Slice 68 of 102; 512x512; Liver; CT slice; Field of view 451 mm wide, 2.00 mm slice spacing

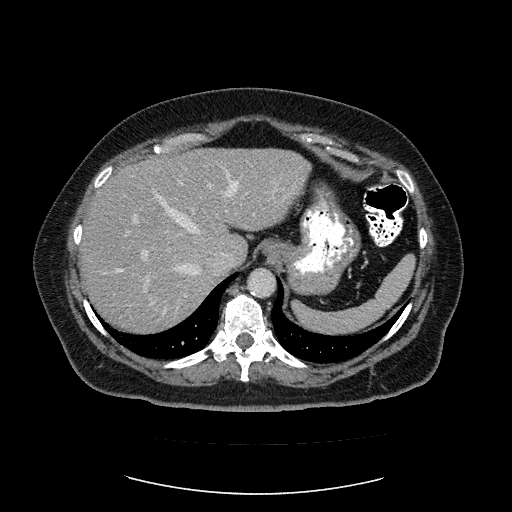 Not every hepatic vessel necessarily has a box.
The most prominent 15 hepatic vessel regions (of 17) are bounded by [x1=208, y1=184, x2=211, y2=187], [x1=104, y1=272, x2=107, y2=273], [x1=224, y1=169, x2=239, y2=195], [x1=142, y1=250, x2=147, y2=260], [x1=151, y1=300, x2=154, y2=304], [x1=133, y1=215, x2=137, y2=222], [x1=179, y1=180, x2=181, y2=184], [x1=143, y1=273, x2=149, y2=290], [x1=280, y1=184, x2=295, y2=202], [x1=115, y1=268, x2=122, y2=271], [x1=155, y1=193, x2=198, y2=231], [x1=164, y1=308, x2=165, y2=312], [x1=192, y1=208, x2=194, y2=212], [x1=176, y1=265, x2=199, y2=274], [x1=126, y1=231, x2=130, y2=233].